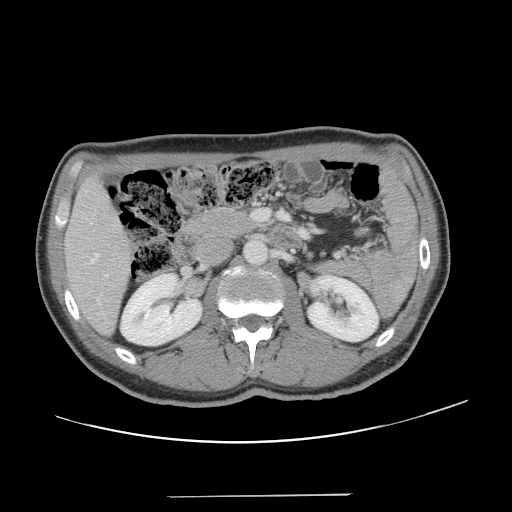 CT slice. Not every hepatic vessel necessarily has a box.
Hepatic vessel at [x1=90, y1=221, x2=92, y2=224], [x1=91, y1=259, x2=94, y2=262], [x1=95, y1=253, x2=98, y2=257], [x1=82, y1=216, x2=86, y2=218].